FLAIR magnetic resonance.
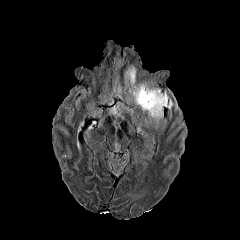
T1-weighted MRI.
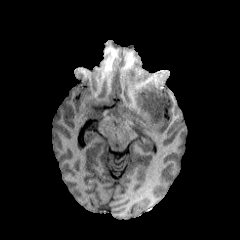
Post-contrast T1-weighted magnetic resonance.
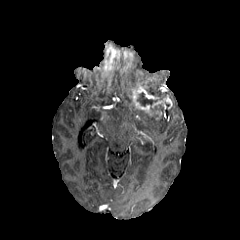
T2-weighted magnetic resonance.
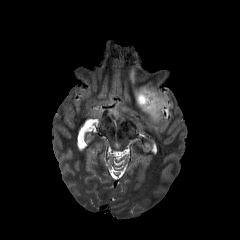
240x240, Head
non-enhancing tumor core: box=[137, 92, 158, 107]; box=[150, 103, 163, 112] | edema: box=[139, 82, 168, 98]; box=[124, 66, 136, 90]; box=[145, 113, 159, 128] | enhancing tumor: box=[131, 90, 172, 112]